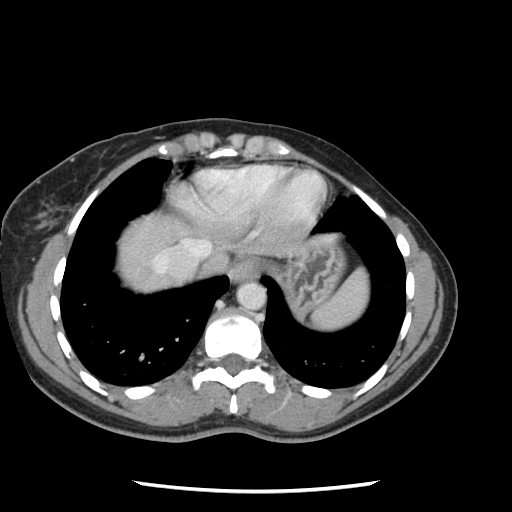 Image size 512x512, CT scan slice, Liver

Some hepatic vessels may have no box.
3 hepatic vessel regions are bounded by (192, 240, 208, 254), (182, 239, 190, 244), (155, 255, 165, 271).